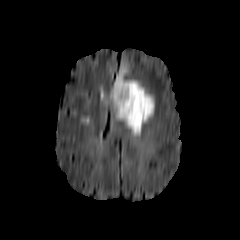
FLAIR MR image.
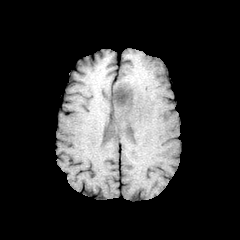
T1-weighted MR of the same slice.
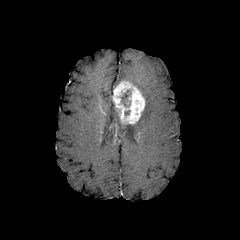
Post-contrast T1-weighted magnetic resonance.
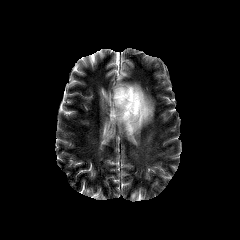
T2-weighted magnetic resonance of the same slice.
240x240 px
Edema — [114, 66, 127, 88], [112, 80, 154, 135].
Enhancing tumor — [112, 82, 145, 124].